240x240 px; Head
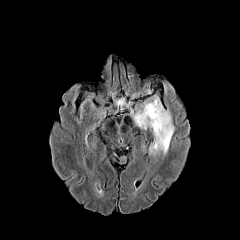
FLAIR MRI.
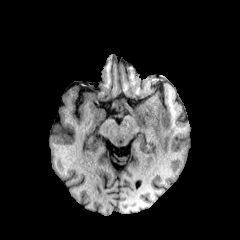
T1-weighted MR image.
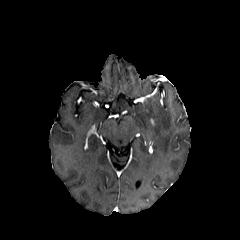
Same slice, post-contrast T1-weighted MR image.
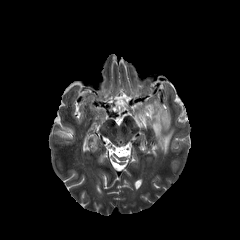
Same slice, T2-weighted magnetic resonance.
The edema appears at <bbox>130, 95, 174, 158</bbox>.